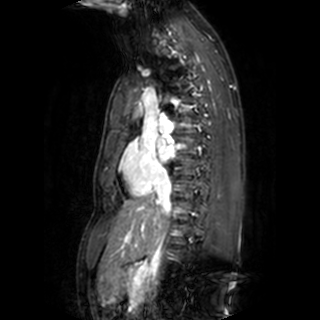
320x320. Cardiac. Magnetic resonance.

The left atrium is located at (x1=157, y1=139, x2=174, y2=160).